CT image. Abdomen. Field of view 384x384 mm.

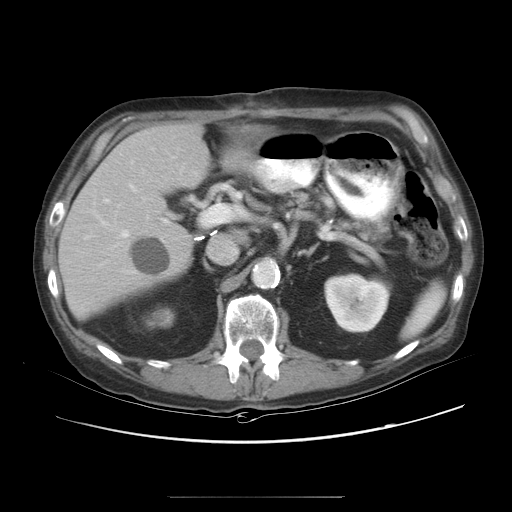
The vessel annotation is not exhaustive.
* liver tumor: 131,237,167,274
* hepatic vessel: 120,230,128,237; 104,199,109,201; 201,204,245,226; 96,215,108,224